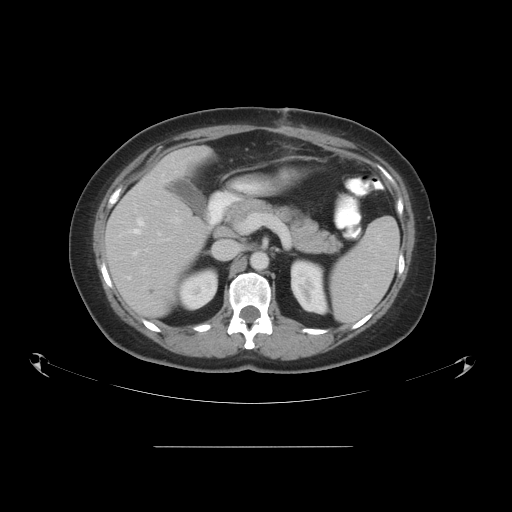

CT image. Liver. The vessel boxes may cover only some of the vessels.
11 hepatic vessel regions are located at rect(171, 217, 180, 222); rect(135, 204, 137, 207); rect(160, 175, 165, 181); rect(142, 267, 145, 269); rect(145, 248, 147, 250); rect(158, 231, 169, 240); rect(126, 276, 130, 278); rect(175, 170, 177, 171); rect(133, 249, 138, 255); rect(120, 218, 143, 235); rect(141, 184, 142, 185).